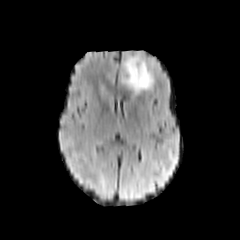
FLAIR MR.
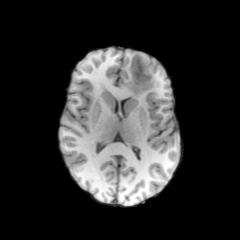
T1-weighted MR image of the same slice.
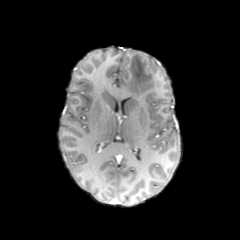
Post-contrast T1-weighted MR of the same slice.
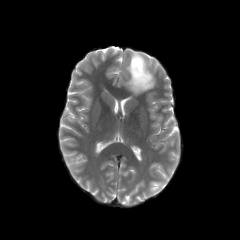
T2-weighted MRI of the same slice.
The non-enhancing tumor core lies within left=129, top=54, right=151, bottom=84. The edema is located at left=122, top=54, right=155, bottom=94.